Computed tomography, Image size 512x512, Slice 80 of 147 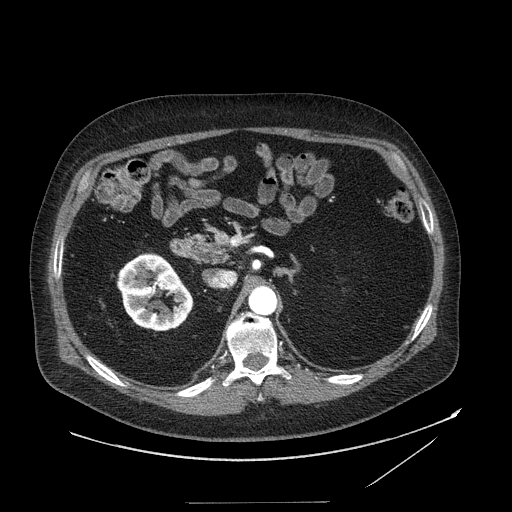 pancreas: x1=190 y1=233 x2=230 y2=265